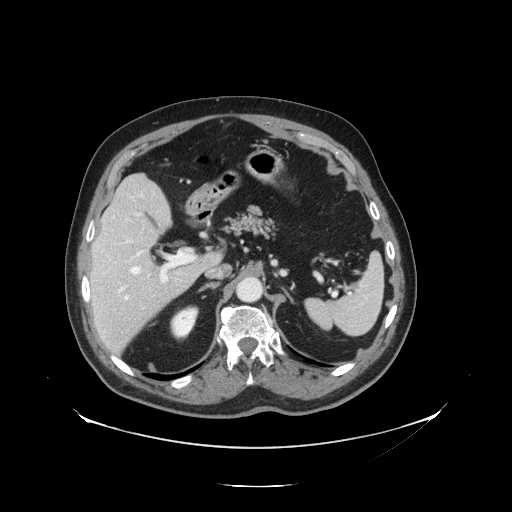 Abdomen. CT slice. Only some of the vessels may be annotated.
9 hepatic vessel regions are bounded by [136, 213, 142, 215], [148, 274, 149, 276], [125, 296, 128, 299], [130, 267, 141, 274], [135, 253, 140, 256], [183, 259, 193, 263], [161, 266, 173, 282], [141, 193, 142, 196], [120, 287, 124, 291].